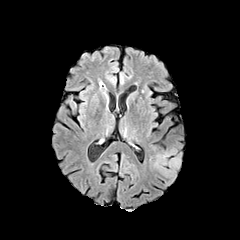
FLAIR magnetic resonance.
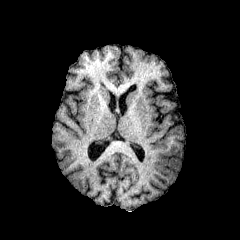
T1-weighted MR.
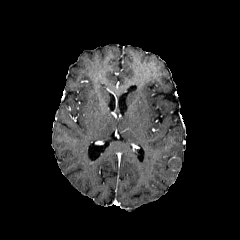
Same slice, post-contrast T1-weighted magnetic resonance.
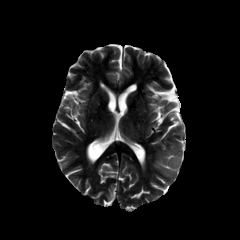
Same slice, T2-weighted MR.
<segmentation>
  <edema>region(149, 147, 182, 182)</edema>
</segmentation>